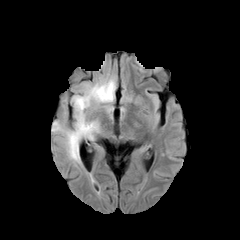
FLAIR MR.
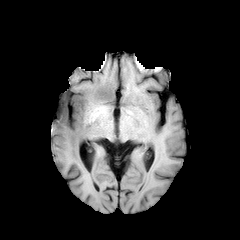
Same slice, T1-weighted magnetic resonance.
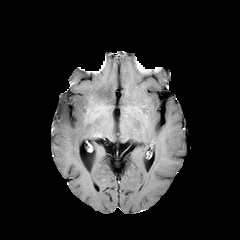
Post-contrast T1-weighted MRI of the same slice.
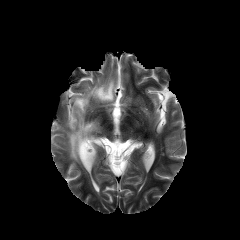
Same slice, T2-weighted MRI.
Brain
edema: (x1=52, y1=74, x2=116, y2=167)